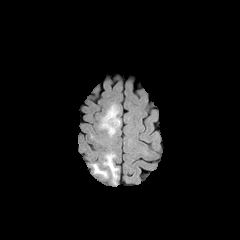
FLAIR MR.
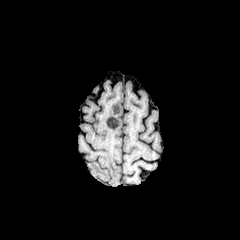
T1-weighted MRI.
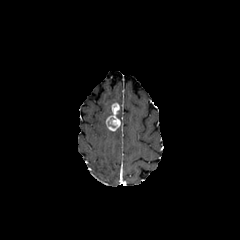
Post-contrast T1-weighted MR image.
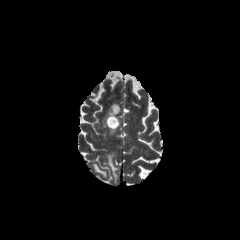
T2-weighted MR image.
240x240, Brain
edema:
  - left=98, top=106, right=115, bottom=136
  - left=104, top=153, right=118, bottom=180
  - left=92, top=164, right=106, bottom=175
enhancing_tumor:
  - left=105, top=102, right=120, bottom=131